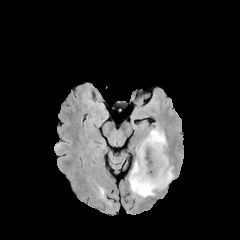
FLAIR MR image.
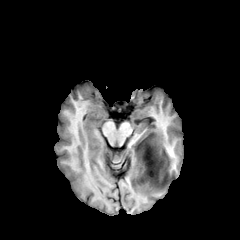
Same slice, T1-weighted magnetic resonance.
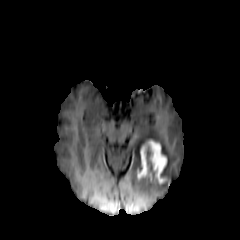
Post-contrast T1-weighted MRI.
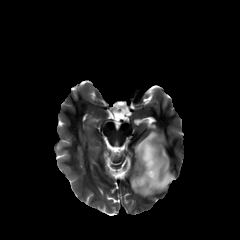
T2-weighted magnetic resonance.
Head
The non-enhancing tumor core lies within region(146, 146, 157, 182). The enhancing tumor lies within region(137, 140, 166, 184). The edema is located at region(129, 127, 174, 196).